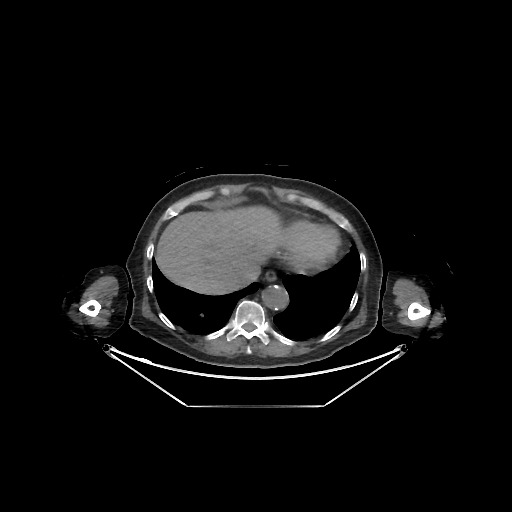

Computed tomography

Segmented structures:
* lung: bbox=[152, 258, 262, 334]; bbox=[273, 243, 360, 340]
* liver: bbox=[156, 207, 283, 294]
* bone: bbox=[207, 301, 267, 342]; bbox=[159, 313, 173, 328]; bbox=[321, 326, 339, 340]; bbox=[79, 299, 100, 316]; bbox=[274, 332, 293, 344]; bbox=[165, 208, 177, 218]; bbox=[350, 294, 357, 309]; bbox=[147, 276, 152, 291]; bbox=[360, 253, 365, 269]; bbox=[147, 244, 153, 258]; bbox=[407, 302, 430, 320]